Slice index 59. 512x512 px. CT scan slice. Abdomen.

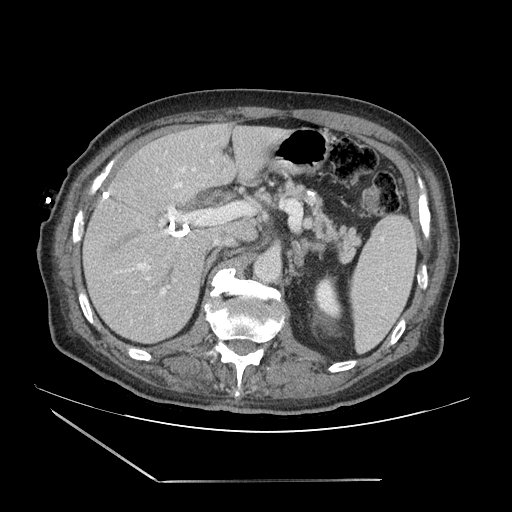

pancreas:
  - {"x1": 309, "y1": 207, "x2": 362, "y2": 263}
  - {"x1": 283, "y1": 182, "x2": 305, "y2": 199}